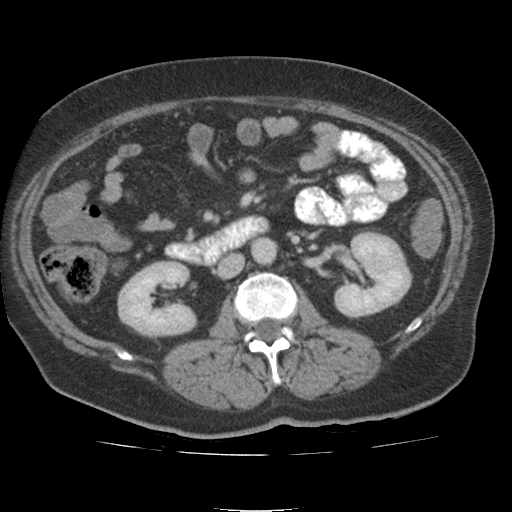 Abdomen. Computed tomography. Annotated regions:
- kidney: {"x1": 336, "y1": 235, "x2": 409, "y2": 314}, {"x1": 115, "y1": 263, "x2": 193, "y2": 332}